FLAIR MR image.
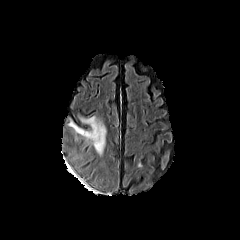
T1-weighted MR image.
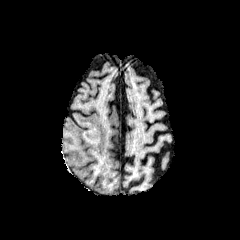
Post-contrast T1-weighted MR.
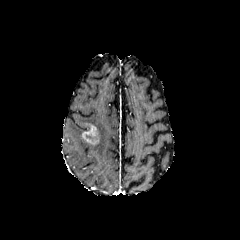
T2-weighted MRI.
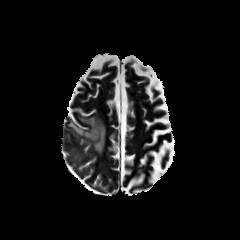
2 edema regions are bounded by 78 114 107 154, 68 117 87 140. The enhancing tumor is bounded by 80 123 99 145.